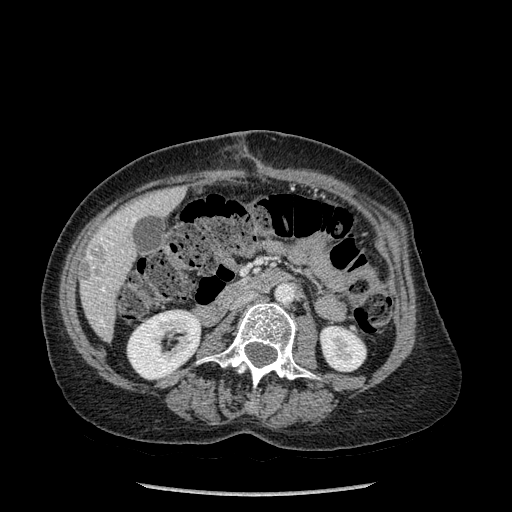
Computed tomography
Annotated regions:
- kidney: 127, 310, 200, 379; 321, 326, 365, 370
- bone: 247, 395, 256, 410; 197, 301, 314, 387
- focal liver lesion: 80, 260, 89, 278; 91, 246, 105, 263
- liver: 78, 186, 185, 342